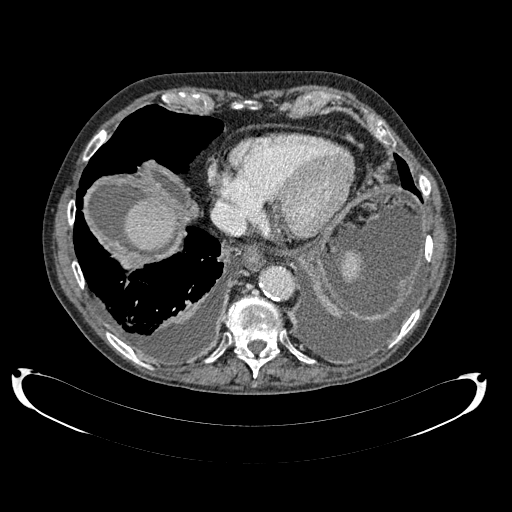
Image size 512x512; CT image
Liver — [x1=126, y1=197, x2=175, y2=249].